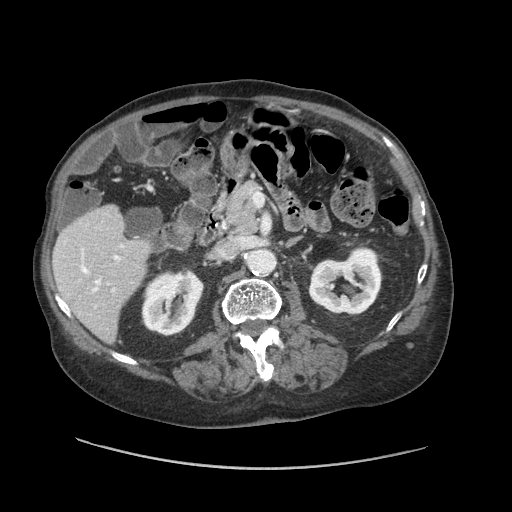 Computed tomography, Abdomen
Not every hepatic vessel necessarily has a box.
hepatic_vessel:
  - box=[96, 280, 100, 284]
  - box=[221, 251, 224, 255]
  - box=[237, 237, 250, 246]